Image width 240 mm; Brain
FLAIR MRI.
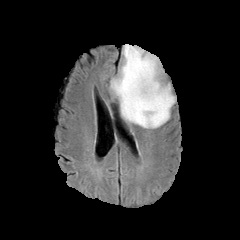
T1-weighted MRI.
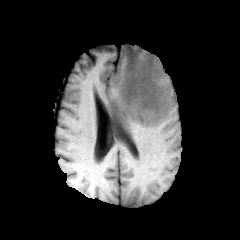
Post-contrast T1-weighted magnetic resonance.
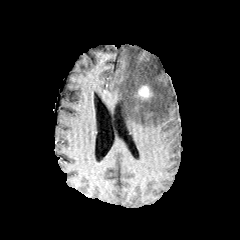
T2-weighted MR.
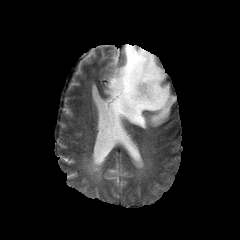
The enhancing tumor is located at (135, 83, 152, 100). The edema is bounded by (109, 44, 175, 128).